CT image. 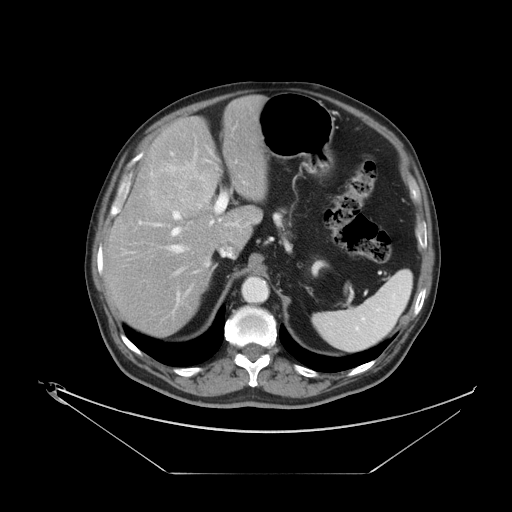
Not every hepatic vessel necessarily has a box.
Liver tumor at l=157, t=174, r=202, b=199.
Principal 15 of 20 hepatic vessel regions at l=169, t=245, r=188, b=252; l=150, t=223, r=159, b=225; l=177, t=294, r=179, b=304; l=198, t=204, r=200, b=206; l=150, t=172, r=152, b=176; l=171, t=228, r=180, b=235; l=185, t=164, r=193, b=168; l=173, t=210, r=179, b=218; l=176, t=268, r=182, b=272; l=139, t=221, r=147, b=223; l=194, t=153, r=195, b=162; l=215, t=193, r=227, b=211; l=150, t=191, r=153, b=194; l=204, t=196, r=209, b=201; l=168, t=164, r=175, b=171.